FLAIR MR.
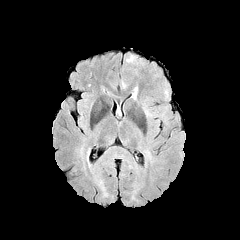
T1-weighted MR.
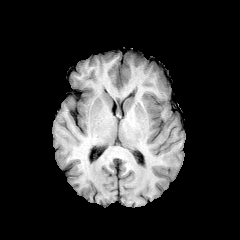
Post-contrast T1-weighted magnetic resonance.
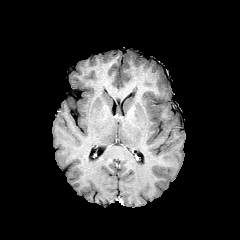
T2-weighted MRI.
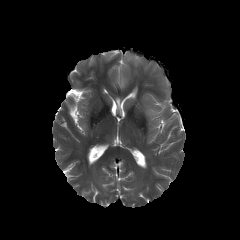
Head.
2 edema regions appear at region(126, 55, 136, 62); region(130, 87, 137, 99).